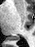
Hippocampus, MR
Posterior hippocampus: bounding box <bbox>15, 37, 19, 40</bbox>.